Head. 240x240. Field of view 240 mm wide, 1.00 mm slice spacing.
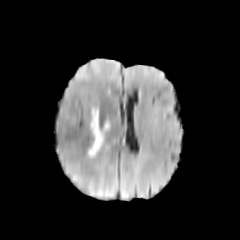
FLAIR MR image.
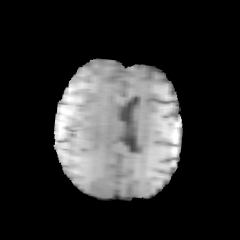
Same slice, T1-weighted MR image.
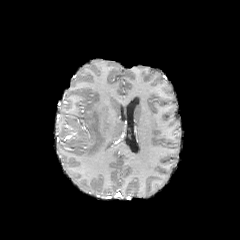
Post-contrast T1-weighted MR.
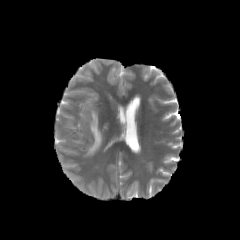
T2-weighted MR of the same slice.
Edema = bbox(85, 108, 110, 157).